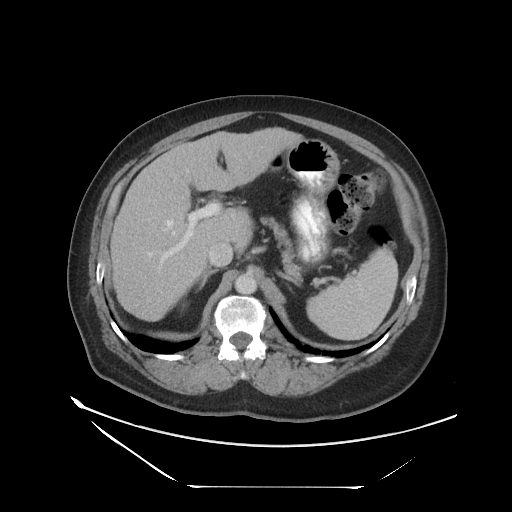 Image size 512x512, Liver, Computed tomography
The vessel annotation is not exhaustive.
• hepatic vessel: (left=165, top=254, right=167, bottom=255), (left=186, top=231, right=191, bottom=239), (left=167, top=220, right=172, bottom=228), (left=189, top=211, right=200, bottom=219), (left=173, top=231, right=175, bottom=234), (left=168, top=240, right=185, bottom=253)